240x240 px; Brain
FLAIR MRI.
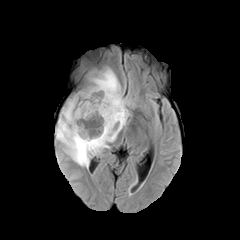
T1-weighted MRI.
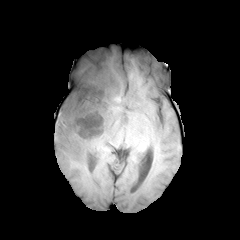
Post-contrast T1-weighted MR image.
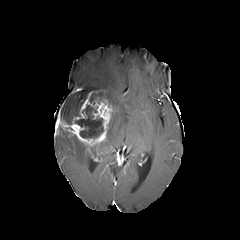
T2-weighted magnetic resonance.
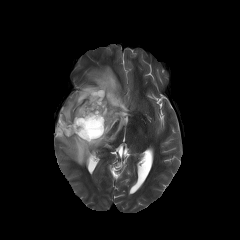
<segmentation>
  <non-enhancing_tumor_core>region(76, 88, 114, 116); region(75, 105, 103, 138)</non-enhancing_tumor_core>
  <edema>region(56, 68, 134, 168); region(59, 91, 82, 122)</edema>
  <enhancing_tumor>region(55, 91, 111, 145)</enhancing_tumor>
</segmentation>